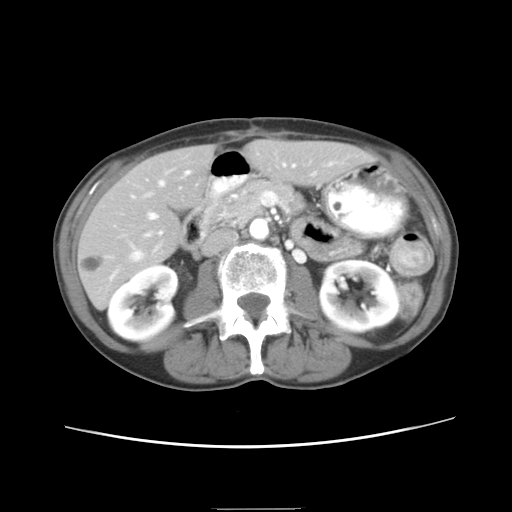
CT scan slice. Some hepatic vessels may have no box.
The liver tumor is located at (79,255,104,273). 7 hepatic vessel regions are located at (148,212,156,218), (292,164,294,166), (282,163,284,165), (158,231,161,233), (130,251,141,260), (312,172,314,174), (159,181,163,185).